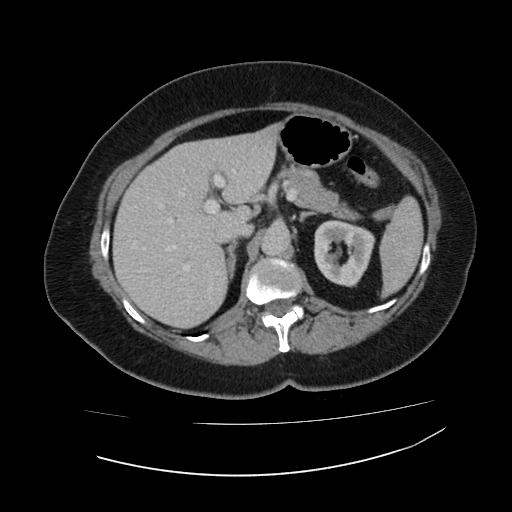

Image size 512x512. CT.
Segmented structures:
* liver: bbox=[113, 124, 278, 326]
* kidney: bbox=[314, 221, 374, 286]